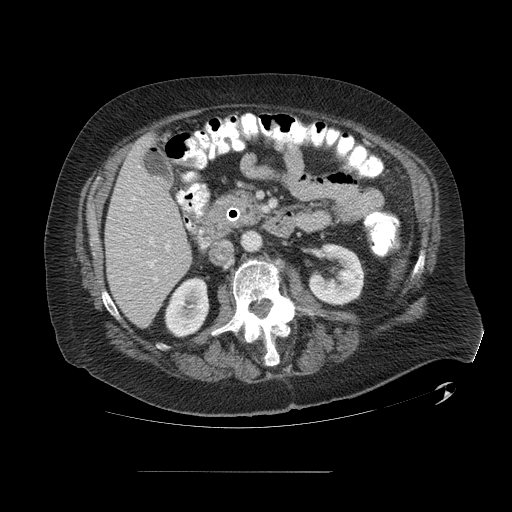 Abdomen, CT slice
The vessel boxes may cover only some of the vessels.
Hepatic vessel: {"x1": 153, "y1": 277, "x2": 157, "y2": 281}, {"x1": 149, "y1": 260, "x2": 155, "y2": 265}, {"x1": 165, "y1": 243, "x2": 169, "y2": 251}, {"x1": 132, "y1": 198, "x2": 134, "y2": 199}, {"x1": 144, "y1": 211, "x2": 148, "y2": 214}, {"x1": 149, "y1": 237, "x2": 154, "y2": 246}.